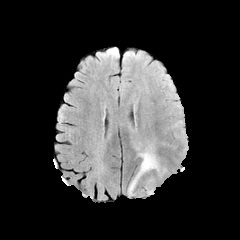
FLAIR magnetic resonance.
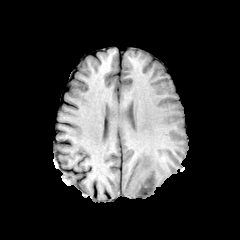
T1-weighted MR image.
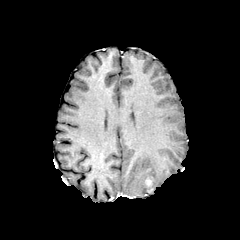
Post-contrast T1-weighted magnetic resonance.
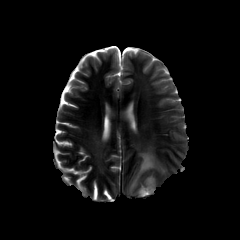
T2-weighted MR image.
Head
The edema lies within (left=127, top=151, right=161, bottom=195).